Slice 95/155 | Brain
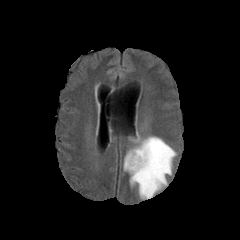
FLAIR MRI.
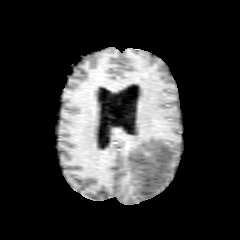
T1-weighted MRI.
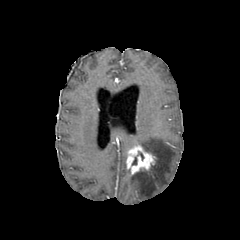
Post-contrast T1-weighted MR.
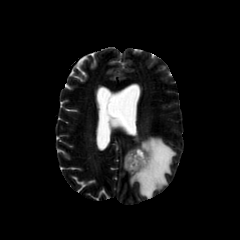
T2-weighted MR.
The enhancing tumor lies within rect(126, 146, 155, 174). 2 edema regions are bounded by rect(123, 153, 130, 173); rect(129, 136, 176, 199).